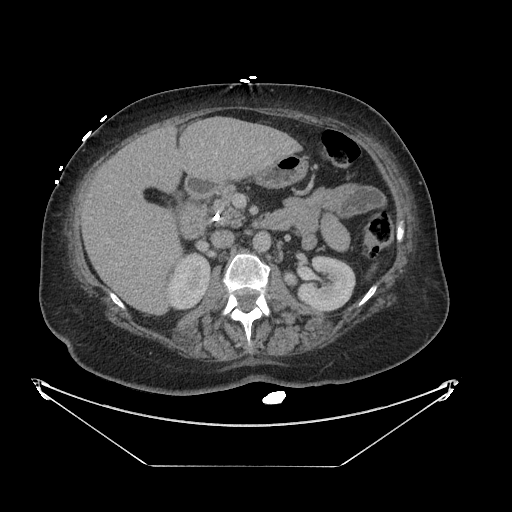 Abdomen | CT

pancreatic_tumor:
  - region(220, 201, 232, 214)
pancreas:
  - region(211, 186, 239, 227)